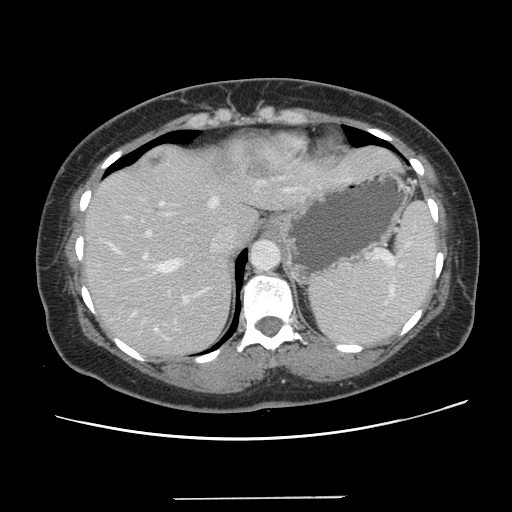
CT scan slice; Liver
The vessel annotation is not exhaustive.
Hepatic vessel: bounding box x1=197, y1=289, x2=206, y2=294; x1=160, y1=201, x2=164, y2=204; x1=285, y1=188, x2=292, y2=190; x1=144, y1=254, x2=147, y2=258; x1=147, y1=231, x2=150, y2=235; x1=183, y1=296, x2=188, y2=302; x1=210, y1=197, x2=217, y2=206; x1=132, y1=313, x2=135, y2=315; x1=125, y1=217, x2=128, y2=217; x1=156, y1=260, x2=179, y2=272; x1=108, y1=243, x2=119, y2=252; x1=154, y1=328, x2=157, y2=331; x1=261, y1=181, x2=264, y2=182.
Liver tumor: bounding box x1=148, y1=156, x2=162, y2=167; x1=209, y1=147, x2=272, y2=179.